CT image, Slice 217 of 422

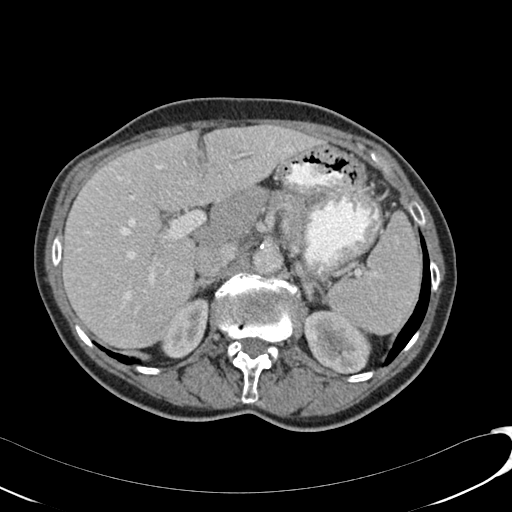 2 kidney regions are located at 304,311,369,372; 163,300,207,357. 3 hepatic lesion regions are bounded by 213,130,252,164; 188,151,203,173; 150,180,158,187. The liver is located at 63,125,323,346.